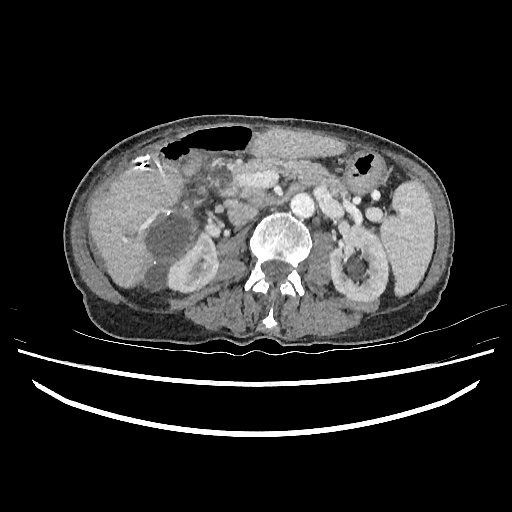 512x512 px; CT image
3 liver regions are bounded by (left=89, top=155, right=200, bottom=287), (left=181, top=233, right=194, bottom=253), (left=253, top=129, right=347, bottom=156). 2 kidney regions are located at (left=169, top=222, right=219, bottom=291), (left=330, top=228, right=387, bottom=301). 2 liver lesion regions are located at (left=142, top=213, right=195, bottom=290), (left=92, top=244, right=105, bottom=269).